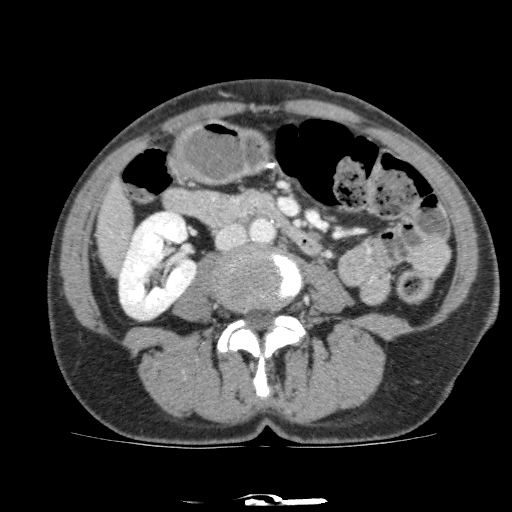 512x512; CT slice; Abdomen
{
  "kidney": [
    "<bbox>119, 212, 195, 319</bbox>"
  ],
  "liver": [
    "<bbox>95, 178, 135, 279</bbox>"
  ]
}